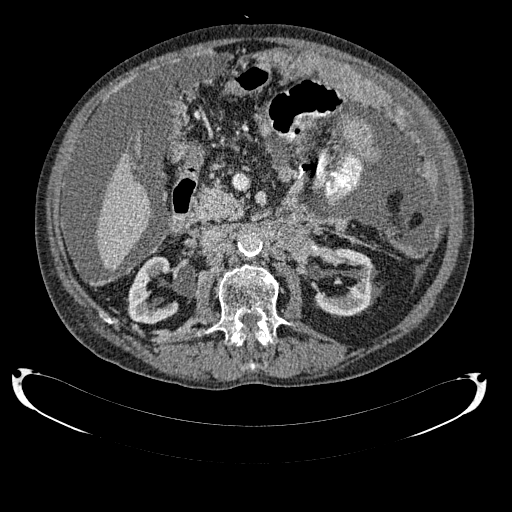

Liver; CT scan slice
<segmentation>
  <liver>(x1=97, y1=151, x2=150, y2=270)</liver>
  <kidney>(x1=128, y1=257, x2=177, y2=323), (x1=315, y1=248, x2=372, y2=315)</kidney>
</segmentation>